Slice 154 of 811; CT; Pelvis

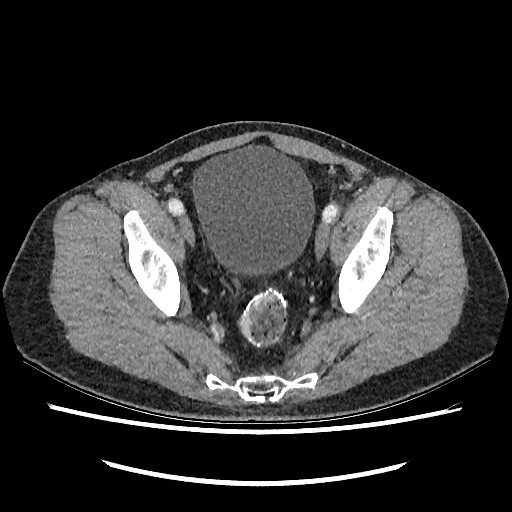

<segmentation>
  <urinary_bladder>191 143 314 276</urinary_bladder>
</segmentation>